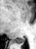
MR image
The posterior hippocampus appears at (15, 38, 24, 43).